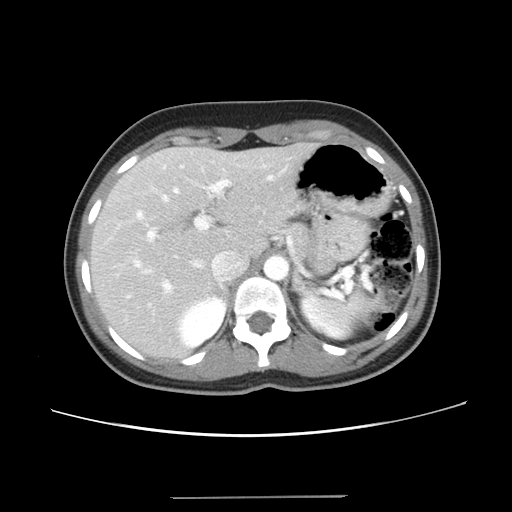

CT slice

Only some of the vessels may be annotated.
[15/16] hepatic vessel: [x1=163, y1=196, x2=168, y2=201], [x1=163, y1=280, x2=171, y2=292], [x1=212, y1=255, x2=220, y2=267], [x1=144, y1=271, x2=150, y2=273], [x1=210, y1=194, x2=212, y2=196], [x1=148, y1=228, x2=155, y2=241], [x1=268, y1=176, x2=272, y2=180], [x1=174, y1=188, x2=178, y2=193], [x1=195, y1=215, x2=208, y2=228], [x1=199, y1=304, x2=202, y2=305], [x1=135, y1=260, x2=140, y2=266], [x1=203, y1=180, x2=230, y2=193], [x1=193, y1=261, x2=201, y2=267], [x1=263, y1=165, x2=265, y2=167], [x1=138, y1=211, x2=142, y2=218]